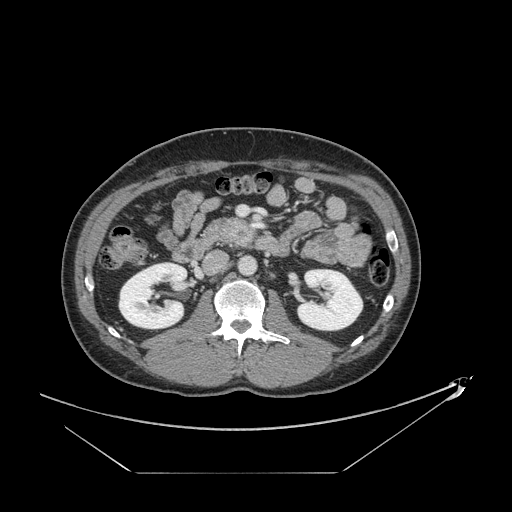

CT
Pancreatic tumor: 236:231:248:238.
Pancreas: 203:218:255:246.